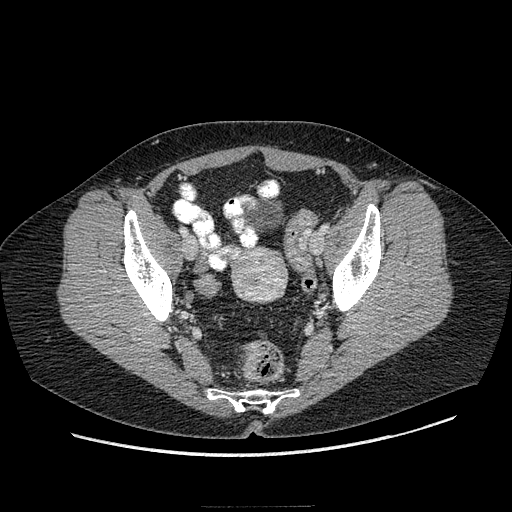
CT scan slice.
<segmentation>
  <colon_tumor>bbox(242, 343, 260, 376)</colon_tumor>
</segmentation>